FLAIR MRI.
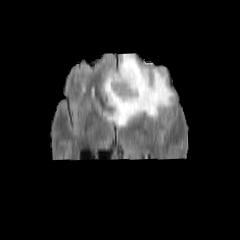
T1-weighted MR image.
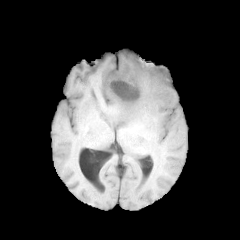
Post-contrast T1-weighted MR.
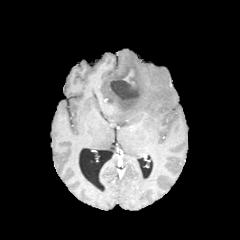
T2-weighted MR image.
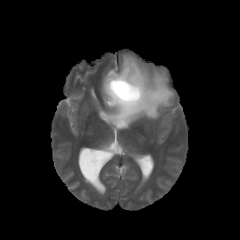
non-enhancing_tumor_core:
  - x1=103 y1=69 x2=145 y2=109
edema:
  - x1=103 y1=71 x2=117 y2=80
  - x1=99 y1=53 x2=174 y2=127